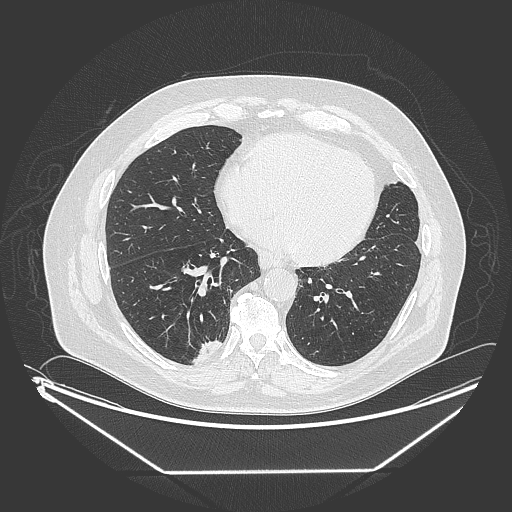
Lung. CT image. Findings:
• lung tumor: 192 340 222 365